Slice 81/178; CT

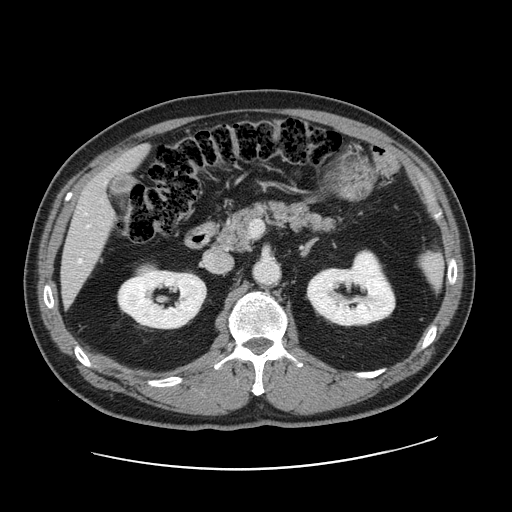

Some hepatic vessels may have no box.
Findings:
• hepatic vessel: bbox(87, 224, 89, 226); bbox(78, 258, 81, 261); bbox(66, 299, 69, 301); bbox(132, 147, 144, 152); bbox(109, 208, 113, 216); bbox(103, 180, 106, 183)